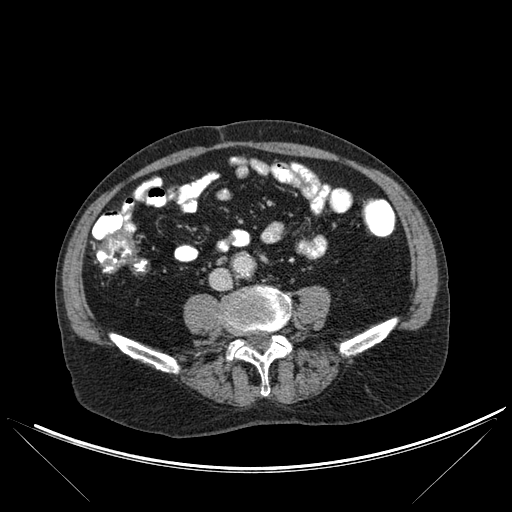
CT image

bone: (110,334,178,372), (227,335,291,395), (340,318,396,355), (223,287,290,332)